FLAIR MR image.
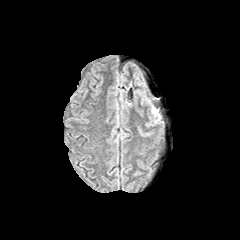
T1-weighted MRI.
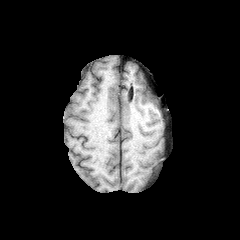
Post-contrast T1-weighted magnetic resonance.
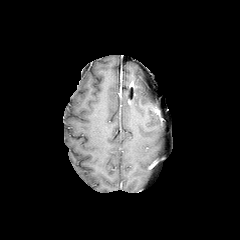
T2-weighted MRI.
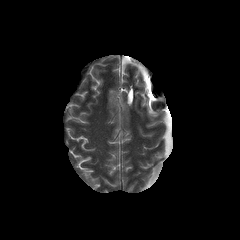
240x240 px.
2 edema regions appear at {"x1": 148, "y1": 108, "x2": 159, "y2": 125}, {"x1": 137, "y1": 90, "x2": 150, "y2": 104}.